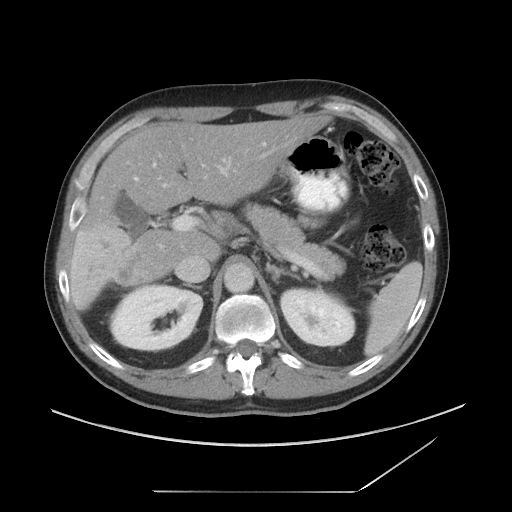 Computed tomography
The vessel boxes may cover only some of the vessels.
The liver tumor appears at region(114, 246, 150, 284).